Computed tomography
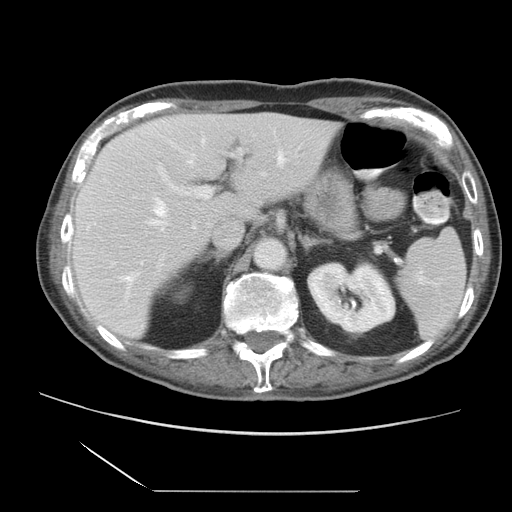
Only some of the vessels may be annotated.
hepatic vessel: 202:139:205:143, 239:150:241:152, 263:173:265:175, 146:196:167:230, 141:262:142:263, 122:271:139:300, 87:224:92:228, 189:155:194:163, 157:165:212:200, 278:151:285:164